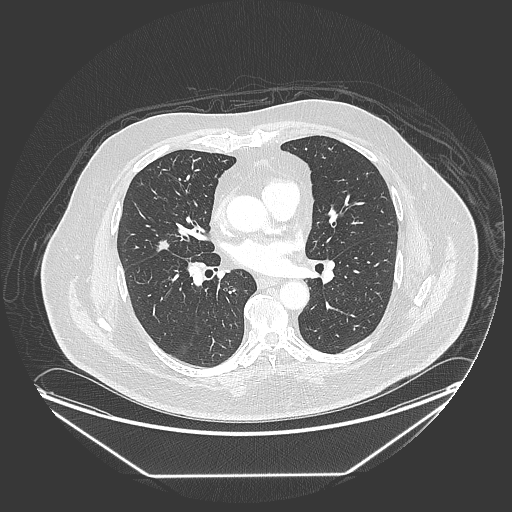

CT.

Lung tumor: <bbox>155, 238, 170, 252</bbox>.